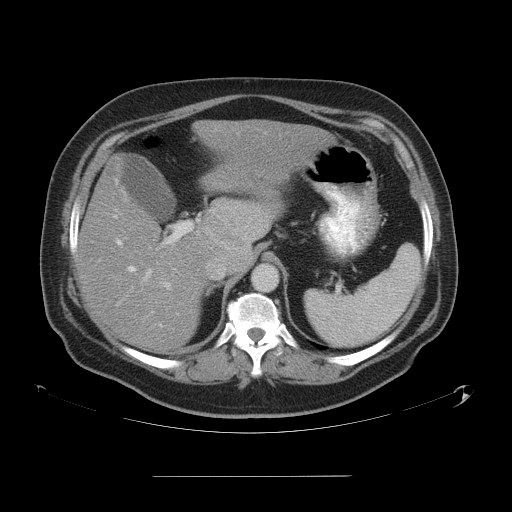

Liver; CT scan slice
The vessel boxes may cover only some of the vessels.
Hepatic vessel: bbox=[143, 269, 151, 280]; bbox=[166, 240, 175, 244]; bbox=[117, 240, 121, 244]; bbox=[161, 282, 170, 289]; bbox=[113, 215, 117, 217]; bbox=[210, 210, 213, 212]; bbox=[158, 324, 162, 326]; bbox=[128, 266, 135, 271]; bbox=[234, 230, 237, 233]; bbox=[206, 229, 212, 237].
Liver tumor: bbox=[216, 224, 242, 248].